CT scan slice, 512x512 px, Slice 85/161, Abdomen 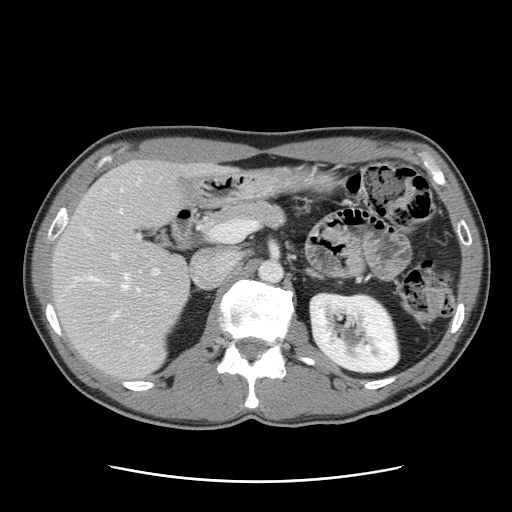

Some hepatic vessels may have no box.
• hepatic vessel: <box>85,229,86,231</box>, <box>120,189,121,190</box>, <box>137,288,138,290</box>, <box>152,268,158,274</box>, <box>112,255,117,258</box>, <box>119,210,121,212</box>, <box>140,345,142,346</box>, <box>137,178,140,183</box>, <box>70,275,99,286</box>, <box>112,311,119,317</box>, <box>138,236,139,238</box>, <box>122,274,128,288</box>